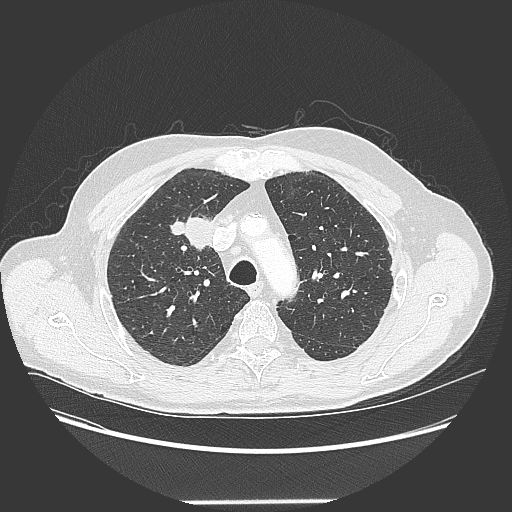 CT
Annotated regions:
- lung tumor: rect(171, 216, 211, 251)